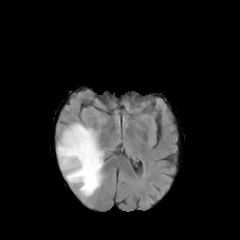
FLAIR MR image.
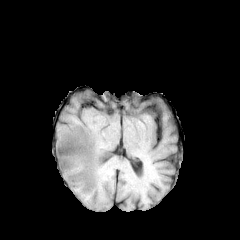
Same slice, T1-weighted MR.
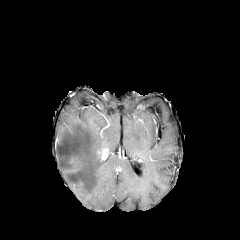
Same slice, post-contrast T1-weighted magnetic resonance.
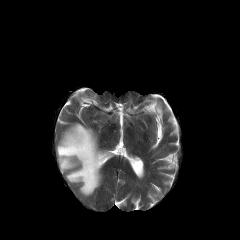
Same slice, T2-weighted magnetic resonance.
240x240
The edema is bounded by left=57, top=123, right=103, bottom=196.